CT scan slice
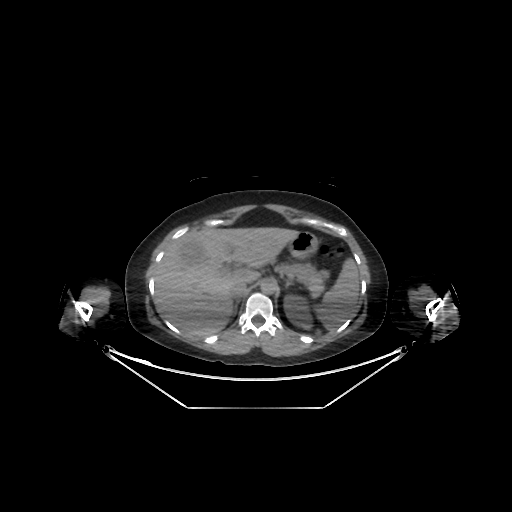

liver:
  - (150,226,297,339)
kidney:
  - (283,294,312,328)